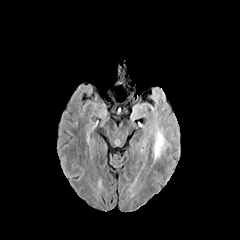
FLAIR magnetic resonance.
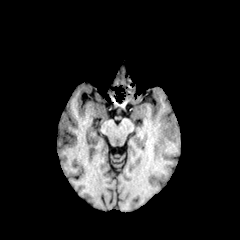
T1-weighted magnetic resonance of the same slice.
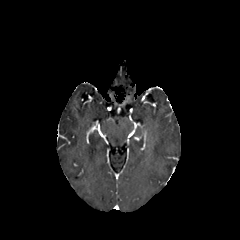
Post-contrast T1-weighted MR image.
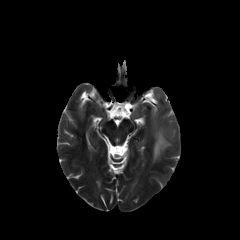
T2-weighted MRI of the same slice.
Brain
• edema: box=[154, 125, 165, 159]